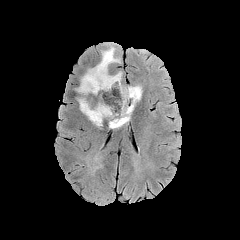
FLAIR MR image.
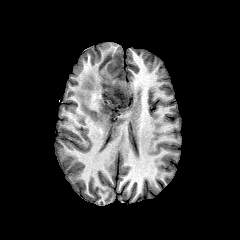
T1-weighted MRI.
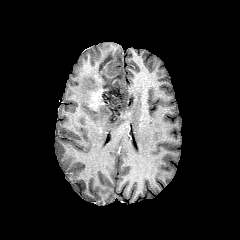
Post-contrast T1-weighted magnetic resonance.
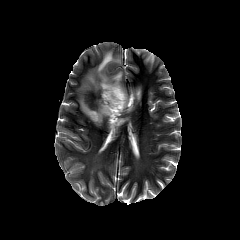
T2-weighted MR of the same slice.
240x240 px.
The non-enhancing tumor core lies within 100:85:132:121. The edema is located at 77:44:142:133.